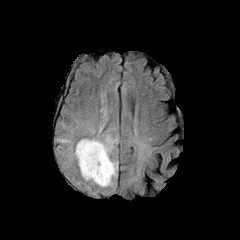
FLAIR MRI.
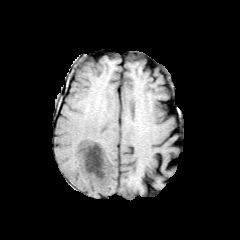
T1-weighted MRI of the same slice.
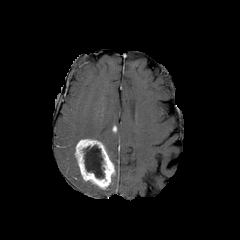
Post-contrast T1-weighted MRI.
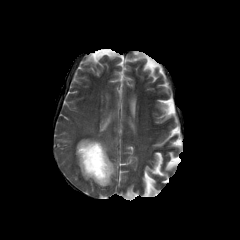
T2-weighted magnetic resonance.
<segmentation>
  <enhancing_tumor>l=75, t=139, r=115, b=188</enhancing_tumor>
  <non-enhancing_tumor_core>l=82, t=145, r=105, b=179</non-enhancing_tumor_core>
  <edema>l=84, t=180, r=100, b=195; l=54, t=100, r=120, b=190</edema>
</segmentation>